T2-weighted magnetic resonance.
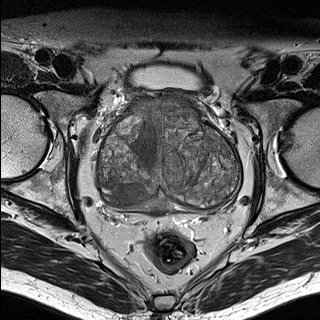
ADC MR image.
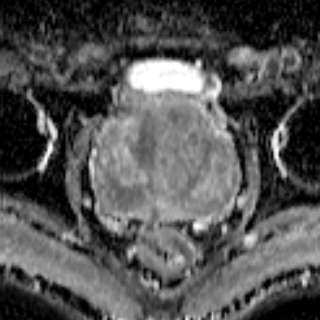
Segmented structures:
* prostate transition zone: (99, 95, 239, 210)
* prostate peripheral zone: (112, 197, 209, 214)